FLAIR MR.
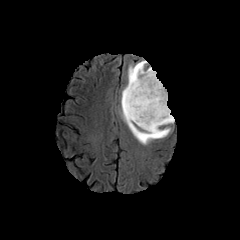
T1-weighted MR.
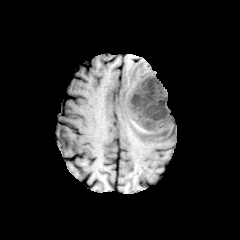
Post-contrast T1-weighted MR image.
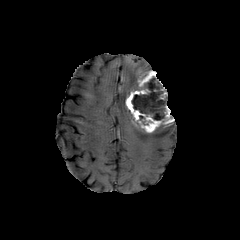
T2-weighted MR image.
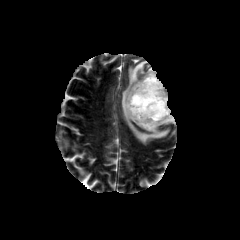
2 enhancing tumor regions appear at left=126, top=88, right=174, bottom=134; left=138, top=70, right=167, bottom=99. The edema is located at left=119, top=60, right=172, bottom=145. The non-enhancing tumor core is at left=131, top=77, right=167, bottom=120.